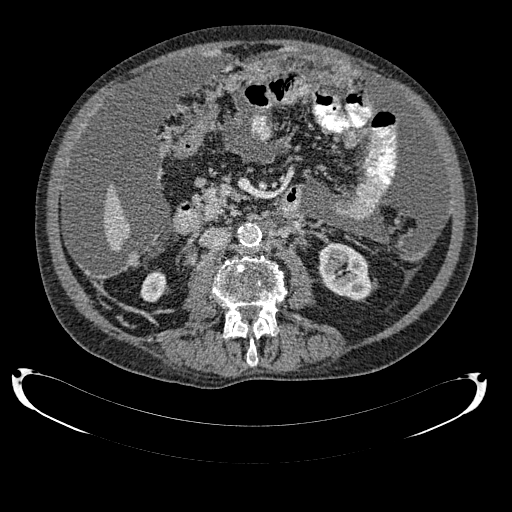
CT; 512x512 px; Abdomen
The liver is bounded by left=104, top=184, right=129, bottom=251. 2 kidney regions are located at left=319, top=243, right=371, bottom=299; left=141, top=272, right=165, bottom=301.